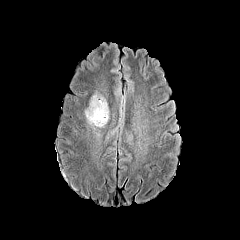
FLAIR MR.
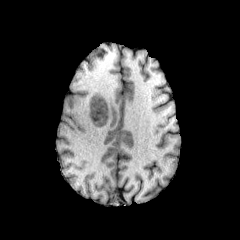
T1-weighted MR image.
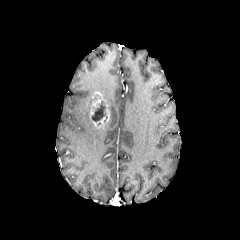
Post-contrast T1-weighted MR image.
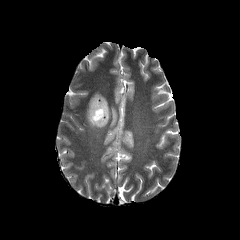
T2-weighted MR.
Non-enhancing tumor core: (x1=88, y1=95, x2=100, y2=115), (x1=91, y1=100, x2=108, y2=122).
Enhancing tumor: (x1=89, y1=92, x2=105, y2=128).
Edema: (x1=85, y1=107, x2=90, y2=124).